Image size 512x512 | CT slice

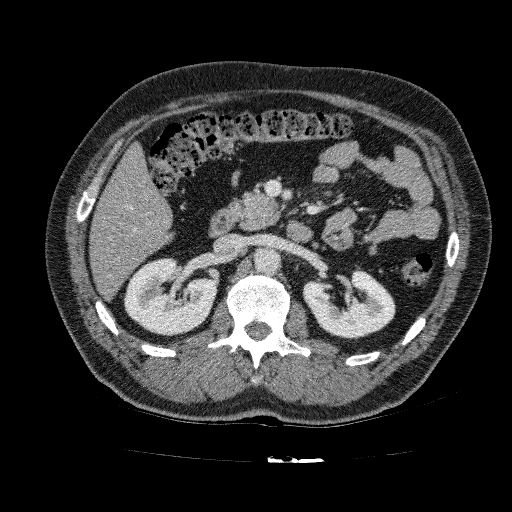 Liver: [89,143,174,299].
Kidney: [304,271,394,337], [172,277,181,290], [125,259,216,334].